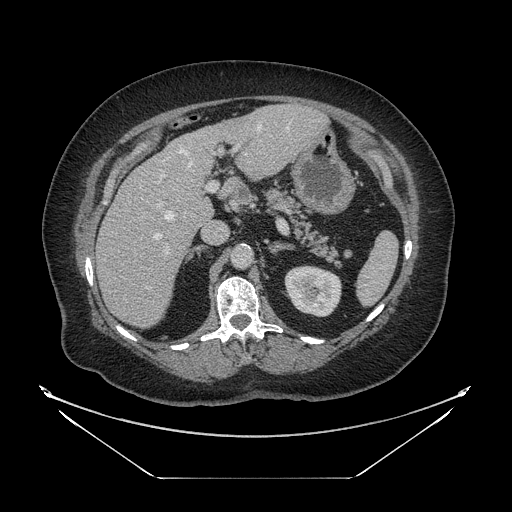 Abdomen; CT slice
Pancreas at {"x1": 264, "y1": 188, "x2": 340, "y2": 267}.